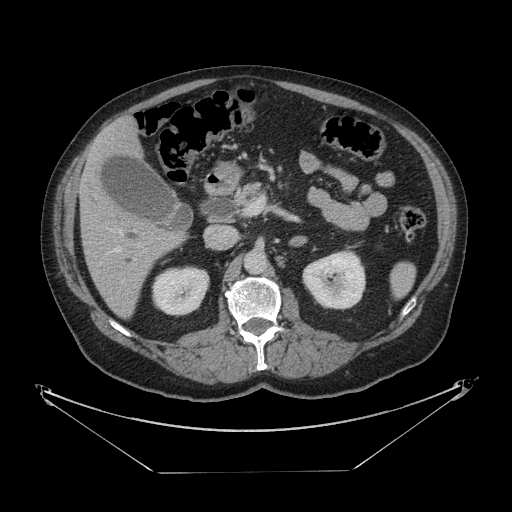
CT image

<segmentation>
  <pancreas>(237, 184, 262, 203)</pancreas>
</segmentation>